Computed tomography, Abdomen, Slice 87/131
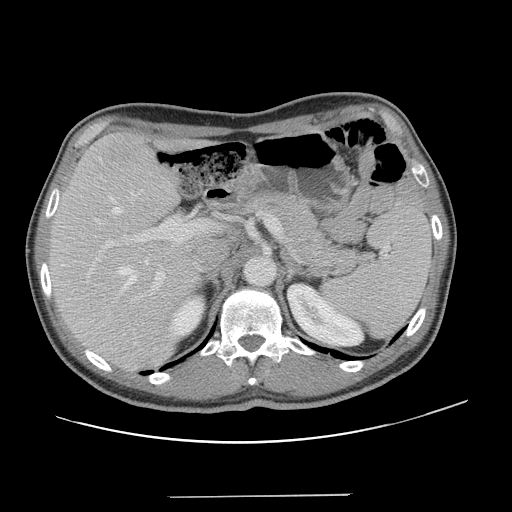

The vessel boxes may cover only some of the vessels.
Hepatic vessel — l=131, t=192, r=137, b=199; l=150, t=292, r=152, b=293; l=133, t=298, r=135, b=299; l=119, t=268, r=136, b=289; l=113, t=206, r=121, b=213; l=96, t=219, r=100, b=223; l=100, t=251, r=102, b=256; l=151, t=272, r=164, b=288; l=134, t=342, r=136, b=344; l=110, t=197, r=114, b=201; l=145, t=259, r=147, b=264; l=102, t=241, r=113, b=249.